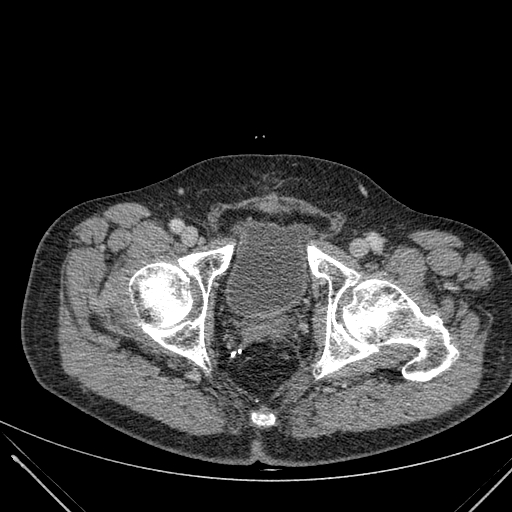
Image size 512x512 | CT | Lower abdomen
Annotated regions:
- urinary bladder: {"x1": 229, "y1": 221, "x2": 316, "y2": 311}